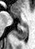 Medial temporal lobe, MRI slice, 35x49 px
- posterior hippocampus: x1=13 y1=27 x2=27 y2=40